T2-weighted MR.
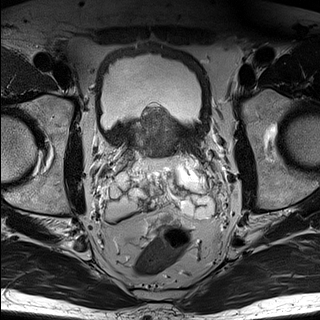
ADC magnetic resonance.
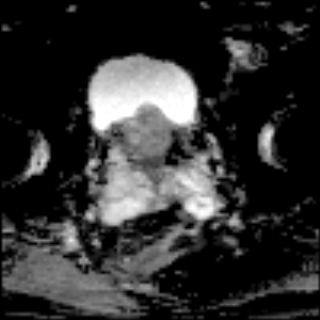
Prostate
The prostate transition zone is bounded by (133, 108, 178, 156).